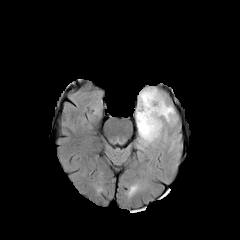
FLAIR MR image.
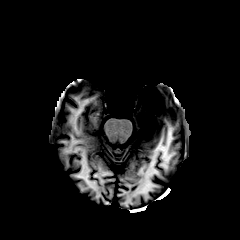
T1-weighted MR.
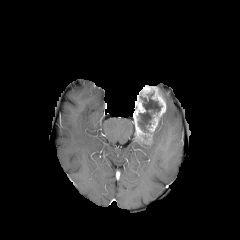
Same slice, post-contrast T1-weighted magnetic resonance.
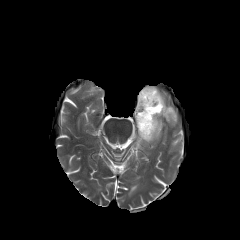
Same slice, T2-weighted MRI.
<segmentation>
  <enhancing_tumor>box(135, 86, 166, 140)</enhancing_tumor>
  <non-enhancing_tumor_core>box(137, 93, 161, 132)</non-enhancing_tumor_core>
  <edema>box(137, 139, 150, 146); box(151, 120, 162, 141); box(162, 103, 177, 123)</edema>
</segmentation>